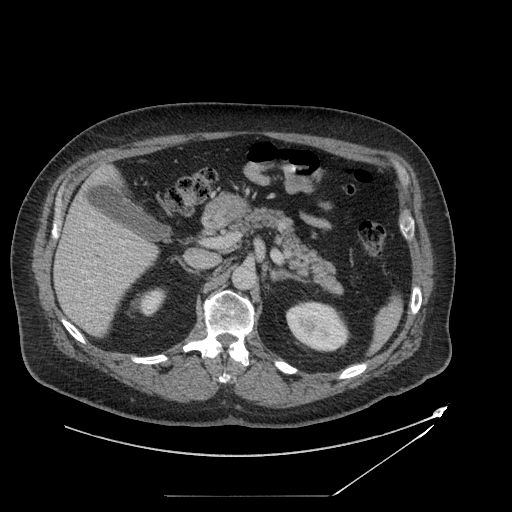 CT image
Pancreas — <bbox>229, 208, 286, 233</bbox>, <bbox>277, 226, 343, 295</bbox>.